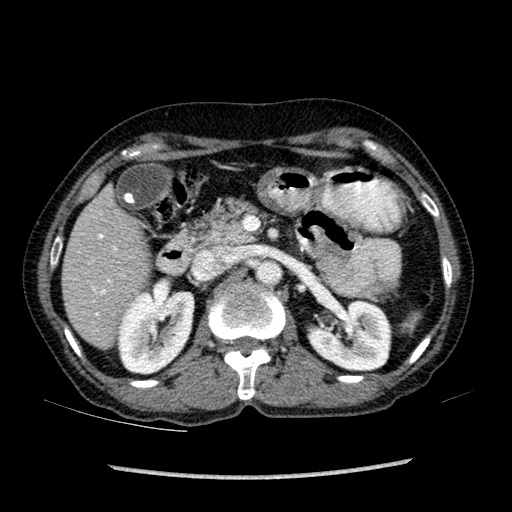

CT slice

The liver is at rect(62, 203, 145, 339). 2 kidney regions are located at rect(119, 284, 193, 373); rect(310, 302, 389, 369).